CT slice. Slice index 626.

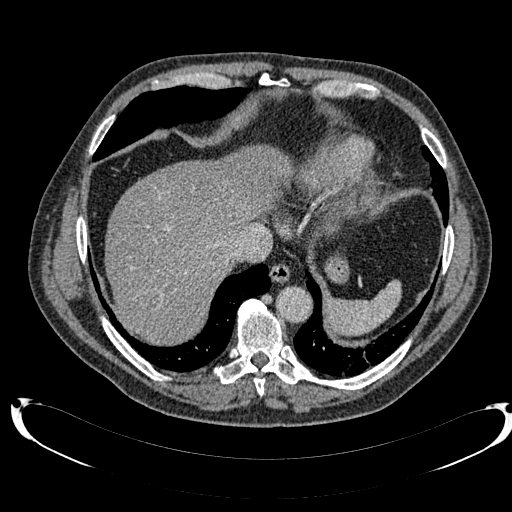

hepatic_lesion:
  - 166 160 223 208
liver:
  - 105 145 289 342